512x512 px | Lung | Computed tomography | Image width 400 mm

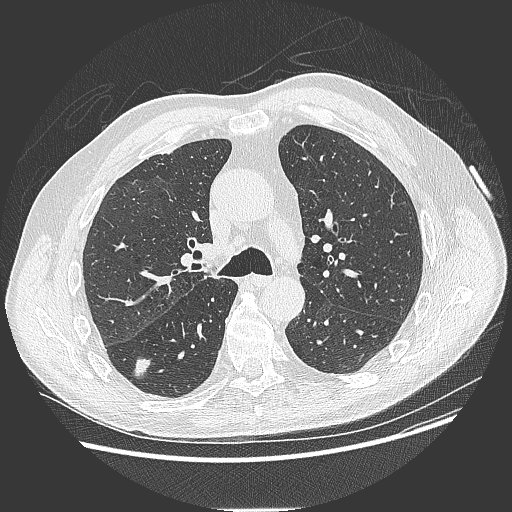 The lung tumor lies within 131:356:155:379.